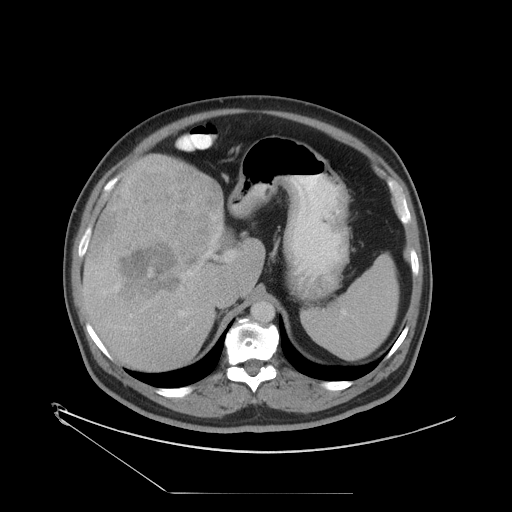 Computed tomography | 512x512

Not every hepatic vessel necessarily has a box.
{"liver_tumor": ["region(91, 164, 224, 308)"], "hepatic_vessel": ["region(129, 313, 134, 316)", "region(178, 308, 190, 319)", "region(115, 325, 125, 329)", "region(222, 251, 234, 261)", "region(158, 316, 160, 317)", "region(170, 319, 173, 324)", "region(184, 323, 193, 331)", "region(114, 295, 115, 296)", "region(157, 297, 158, 298)", "region(152, 300, 155, 302)", "region(145, 303, 151, 307)", "region(111, 277, 118, 292)", "region(177, 288, 183, 297)"]}